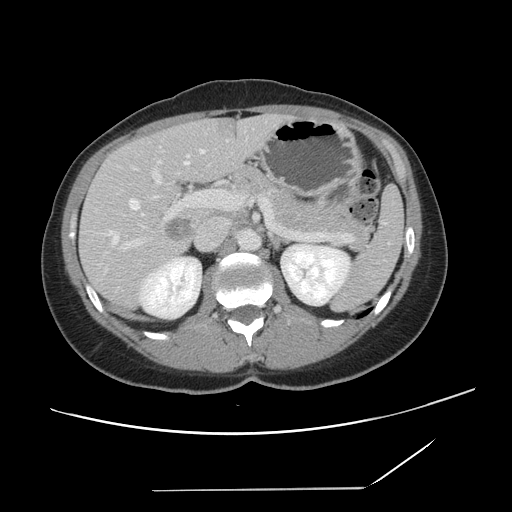 Image size 512x512, CT image, Abdomen

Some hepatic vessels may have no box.
11 hepatic vessel regions are bounded by [130,199,138,209], [153,171,161,183], [187,155,188,157], [133,168,136,169], [122,243,130,250], [158,160,160,163], [105,267,106,271], [152,196,158,197], [104,231,118,243], [185,160,188,163], [200,149,204,153]. The liver tumor is at [166,218,193,239].